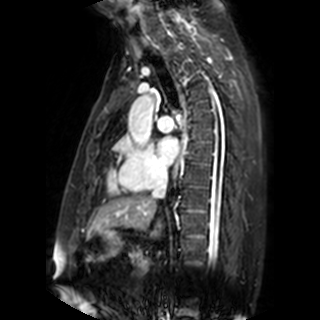

MRI slice

<segmentation>
  <left_atrium>l=156, t=137, r=177, b=164</left_atrium>
</segmentation>